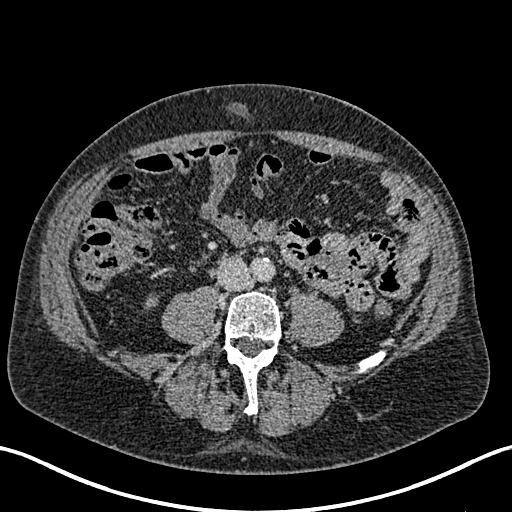 Image size 512x512 | CT slice
Kidney: (x1=144, y1=296, x2=157, y2=309).